FLAIR MR image.
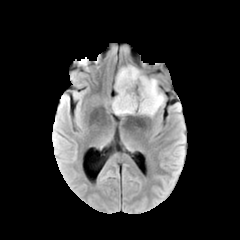
T1-weighted MR.
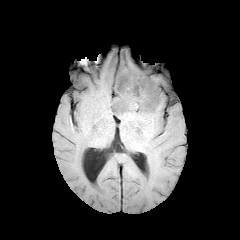
Post-contrast T1-weighted MR image.
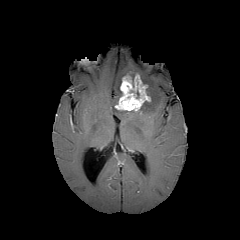
T2-weighted MR.
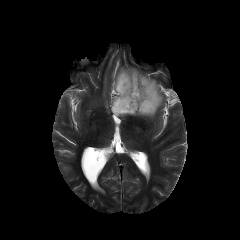
The non-enhancing tumor core is bounded by [111,77,153,115]. The enhancing tumor is at [114,73,150,111]. The edema lies within [116,66,164,117].